FLAIR magnetic resonance.
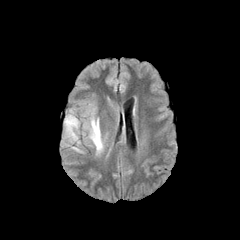
T1-weighted MRI.
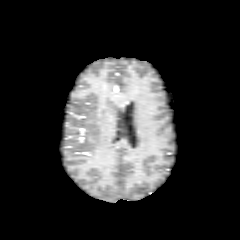
Post-contrast T1-weighted MRI.
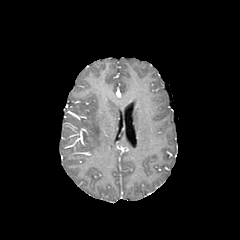
T2-weighted MR.
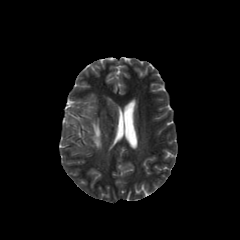
Image size 240x240; Brain
Edema: bounding box [x1=91, y1=119, x2=102, y2=149], [x1=65, y1=117, x2=77, y2=130].